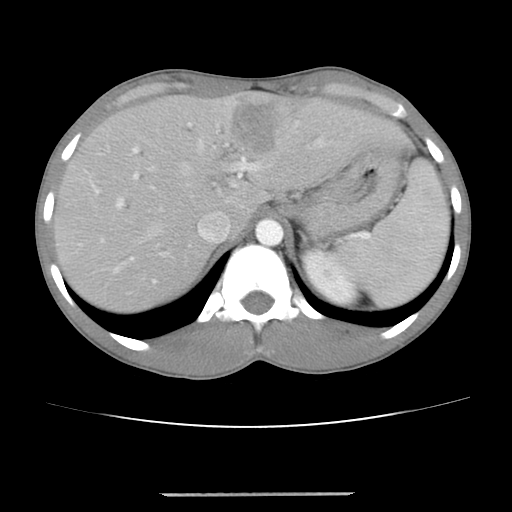 512x512 | CT image | Abdomen
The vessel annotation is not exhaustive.
Liver tumor at left=214, top=104, right=274, bottom=158.
Hepatic vessel at left=235, top=159, right=255, bottom=175; left=181, top=162, right=190, bottom=175; left=147, top=223, right=162, bottom=234; left=134, top=149, right=138, bottom=152; left=134, top=175, right=137, bottom=178; left=118, top=200, right=123, bottom=206; left=200, top=213, right=229, bottom=242; left=196, top=140, right=204, bottom=153.